MRI, Medial temporal lobe, Image width 38 mm
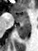 The posterior hippocampus is bounded by 17,23,30,39. The anterior hippocampus appears at 15,14,29,22.